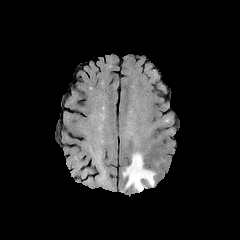
FLAIR magnetic resonance.
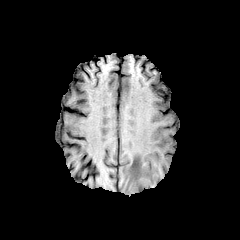
T1-weighted magnetic resonance.
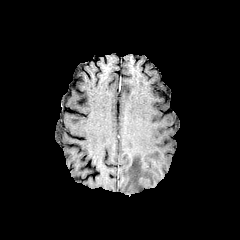
Post-contrast T1-weighted MRI.
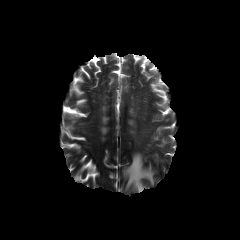
T2-weighted MRI of the same slice.
Image size 240x240
Segmented structures:
• edema: <box>123,153,154,192</box>